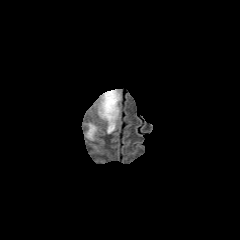
FLAIR MR.
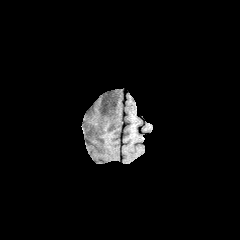
T1-weighted MRI.
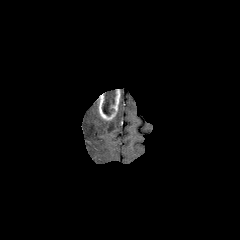
Same slice, post-contrast T1-weighted magnetic resonance.
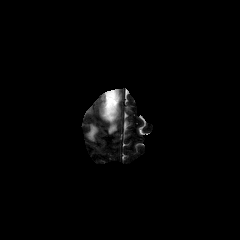
T2-weighted magnetic resonance.
Head
<segmentation>
  <enhancing_tumor>(left=98, top=89, right=120, bottom=120)</enhancing_tumor>
  <edema>(left=84, top=122, right=98, bottom=140), (left=104, top=105, right=120, bottom=133)</edema>
  <non-enhancing_tumor_core>(left=103, top=90, right=115, bottom=115)</non-enhancing_tumor_core>
</segmentation>